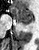
MR.

anterior hippocampus: <box>11,7,32,21</box> | posterior hippocampus: <box>17,22,20,23</box>, <box>21,21,32,24</box>